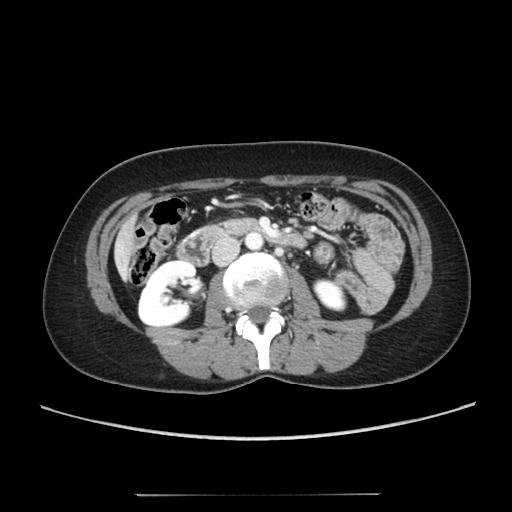 CT scan slice. 512x512.
Liver: bounding box left=114, top=212, right=138, bottom=282.
Kidney: bounding box left=316, top=282, right=342, bottom=307; left=139, top=261, right=194, bottom=325.